Slice 30 of 42 | Image size 39x41 | Medial temporal lobe | MRI 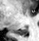
The posterior hippocampus lies within [x1=16, y1=28, x2=27, y2=35].